CT slice, Abdomen

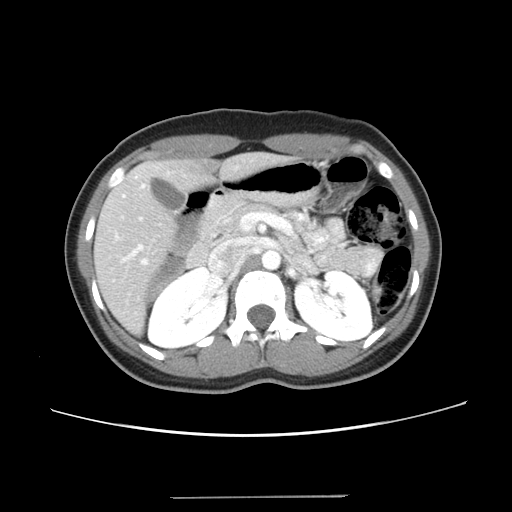
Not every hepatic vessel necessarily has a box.
<segmentation>
  <liver_tumor>(left=201, top=162, right=218, bottom=172)</liver_tumor>
  <hepatic_vessel>(left=122, top=216, right=123, bottom=218), (left=142, top=259, right=147, bottom=264), (left=142, top=185, right=145, bottom=188), (left=123, top=195, right=125, bottom=196), (left=122, top=245, right=142, bottom=262), (left=140, top=218, right=142, bottom=220), (left=116, top=234, right=118, bottom=239)</hepatic_vessel>
</segmentation>